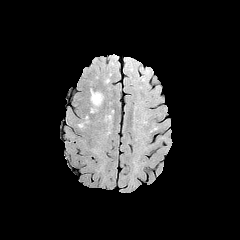
FLAIR MRI.
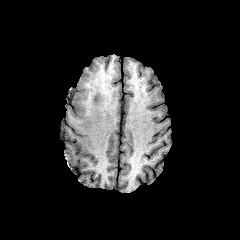
Same slice, T1-weighted MR.
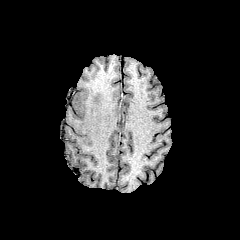
Post-contrast T1-weighted MR of the same slice.
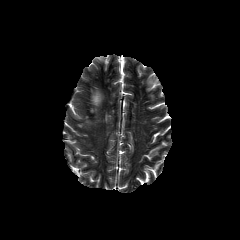
T2-weighted MR.
Image size 240x240. Brain.
<segmentation>
  <edema>90, 87, 103, 113</edema>
</segmentation>